Slice 39 of 79; Computed tomography; Image width 374 mm 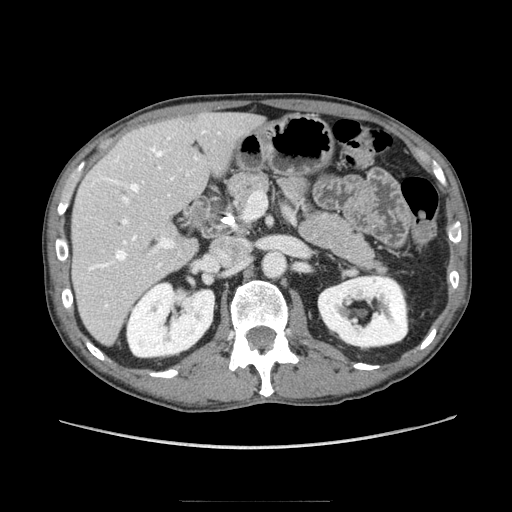 Segmented structures:
• pancreas: <bbox>279, 180, 382, 270</bbox>, <bbox>227, 172, 270, 213</bbox>